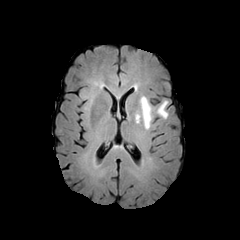
FLAIR MR.
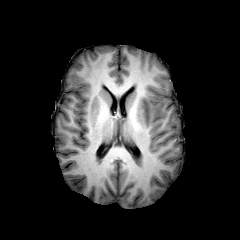
T1-weighted MR of the same slice.
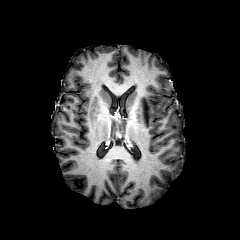
Post-contrast T1-weighted MR of the same slice.
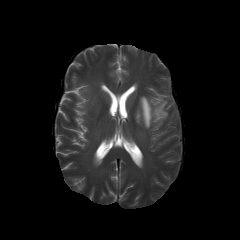
T2-weighted MRI.
Brain.
Edema = [135, 96, 168, 129].